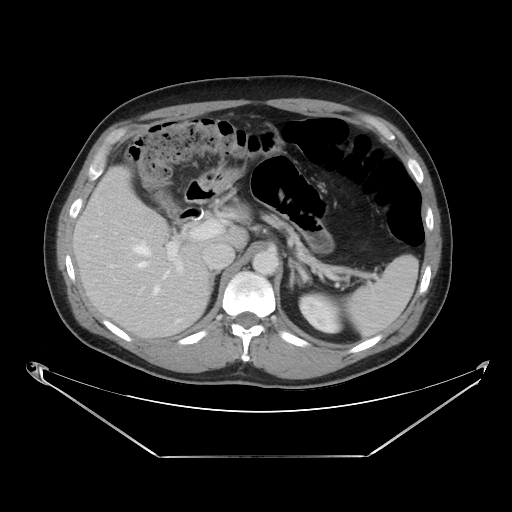

512x512 px. Computed tomography.
Pancreas: x1=300, y1=249, x2=309, y2=258.